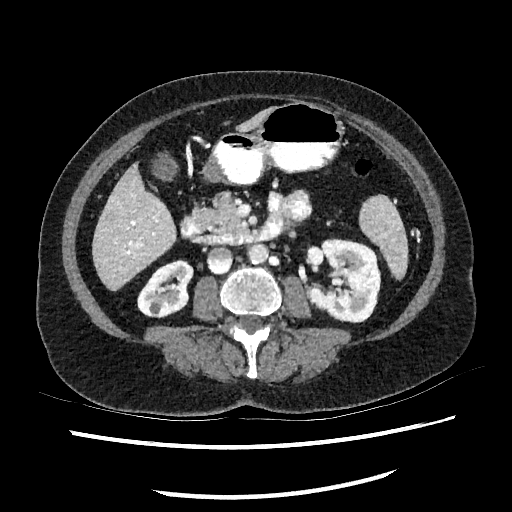

CT slice
Liver: 240 111 268 130, 92 165 174 289.
Kidney: 138 261 192 316, 308 240 379 321.